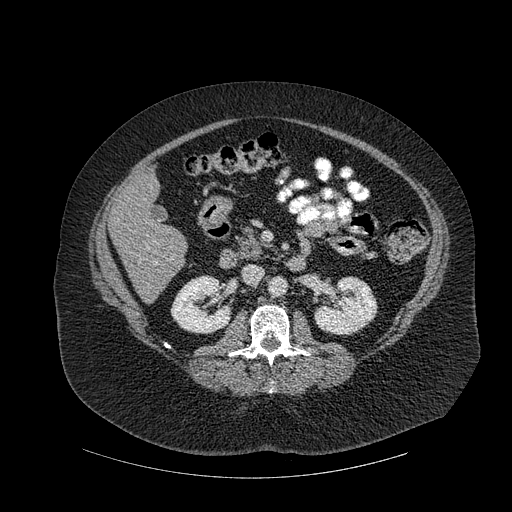

CT image
Kidney = x1=171, y1=276, x2=229, y2=332; x1=315, y1=277, x2=376, y2=334.
Liver = x1=109, y1=172, x2=187, y2=299.
Bone = x1=229, y1=305, x2=309, y2=364; x1=356, y1=189, x2=367, y2=199.